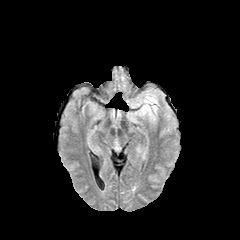
FLAIR MRI.
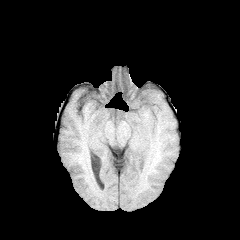
Same slice, T1-weighted magnetic resonance.
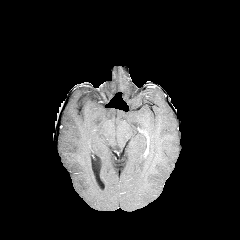
Post-contrast T1-weighted MR of the same slice.
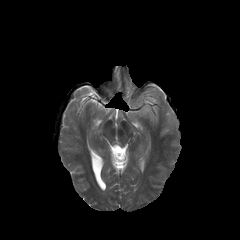
T2-weighted MR.
Head.
Edema at 145,97,155,105.